CT slice 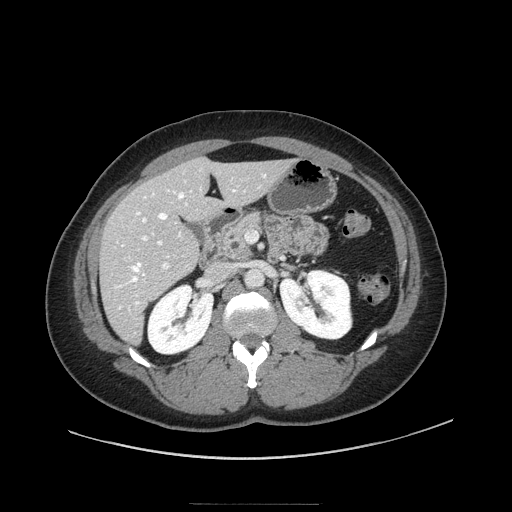 Pancreas: box=[216, 212, 266, 261].